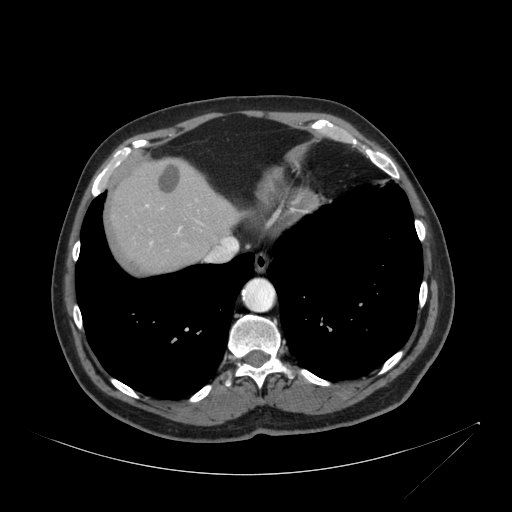

512x512, CT scan slice
The liver lies within (110,158,238,270).